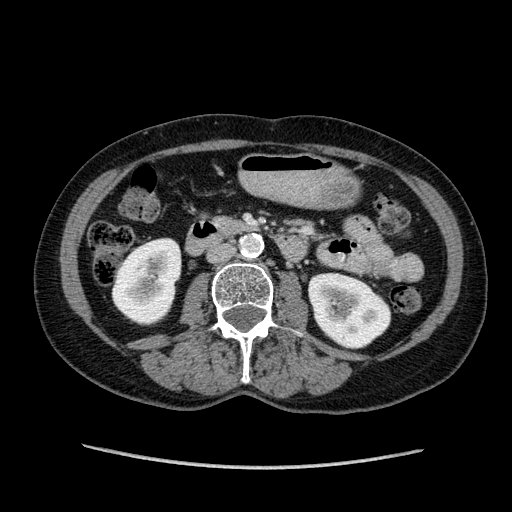

CT slice.
2 kidney regions are bounded by l=309, t=274, r=389, b=347; l=113, t=239, r=180, b=322.